CT | Image size 512x512
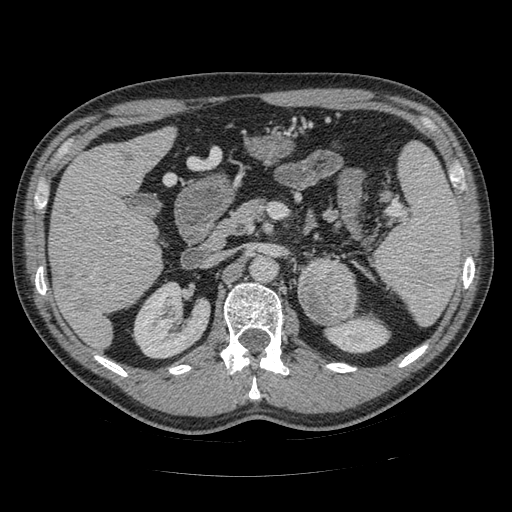

Pancreatic tumor = 299,259,356,324.
Pancreas = 228,200,263,233.